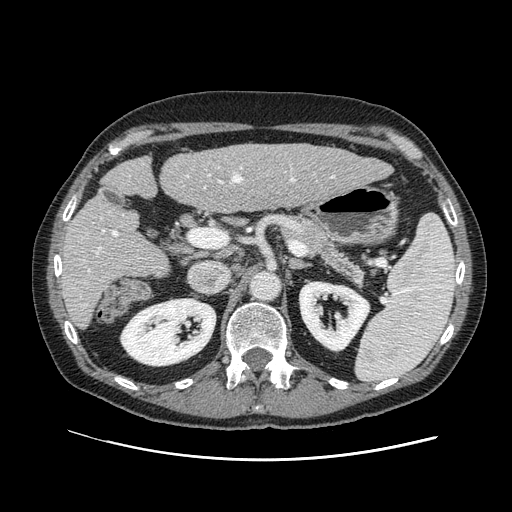

Abdomen. CT scan slice. Segmented structures:
* pancreas: x1=297, y1=222, x2=360, y2=279